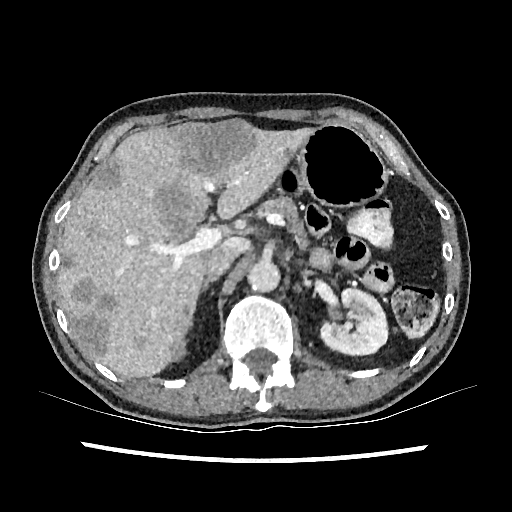

CT scan slice
kidney:
  - 320,289,394,358
  - 316,281,337,304
liver:
  - 59,129,309,375
liver_lesion:
  - 170,121,256,175
  - 71,278,96,302
  - 71,313,106,354
  - 172,341,181,355
  - 134,337,145,348
  - 61,254,74,268
  - 96,159,119,187
  - 96,293,117,310
  - 157,187,189,235